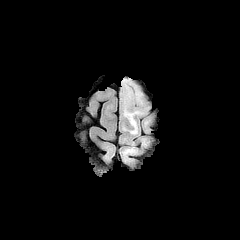
FLAIR MR image.
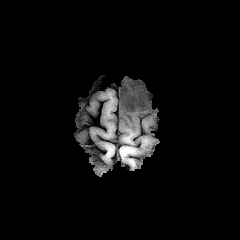
Same slice, T1-weighted MR image.
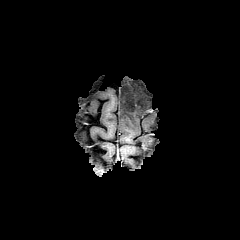
Same slice, post-contrast T1-weighted MR.
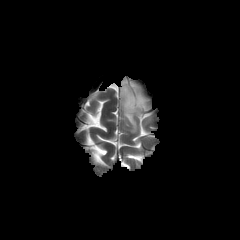
T2-weighted MRI of the same slice.
Head.
Edema = (x1=126, y1=132, x2=145, y2=145), (x1=119, y1=79, x2=149, y2=131).
Non-enhancing tumor core = (x1=124, y1=122, x2=139, y2=135), (x1=121, y1=144, x2=135, y2=160).